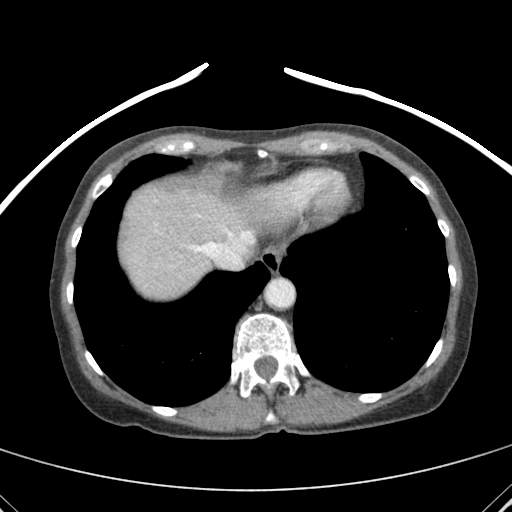
Computed tomography, Abdomen

Segmented structures:
• liver: <bbox>122, 185, 265, 297</bbox>